FLAIR MR image.
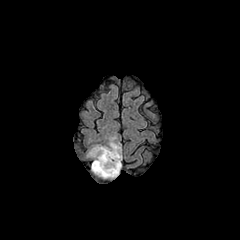
T1-weighted MR image.
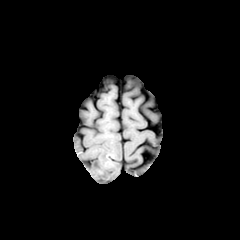
Post-contrast T1-weighted magnetic resonance.
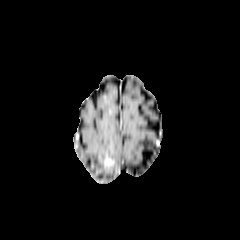
T2-weighted MR image.
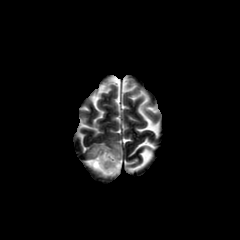
Brain
Non-enhancing tumor core — 101 152 119 172, 92 160 99 169.
Enhancing tumor — 105 158 113 166.
Edema — 88 136 121 178.